Image width 404 mm. Liver. CT. Slice index 27.
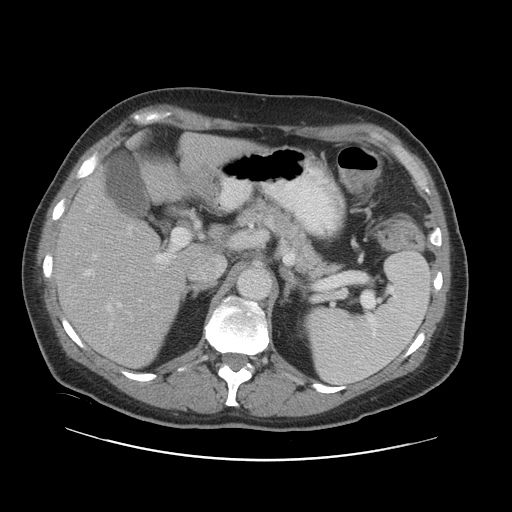
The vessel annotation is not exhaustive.
8 hepatic vessel regions appear at [155,254,168,262], [126,311,127,312], [117,302,121,306], [161,266,163,268], [151,273,153,275], [138,299,141,301], [128,226,131,229], [152,304,154,307].